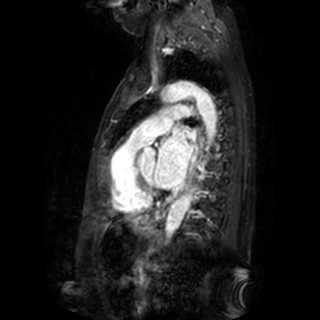 MRI, Image size 320x320
<segmentation>
  <left_atrium>bbox=[155, 127, 192, 188]</left_atrium>
</segmentation>